Image size 512x512, Slice 75 of 260, CT image
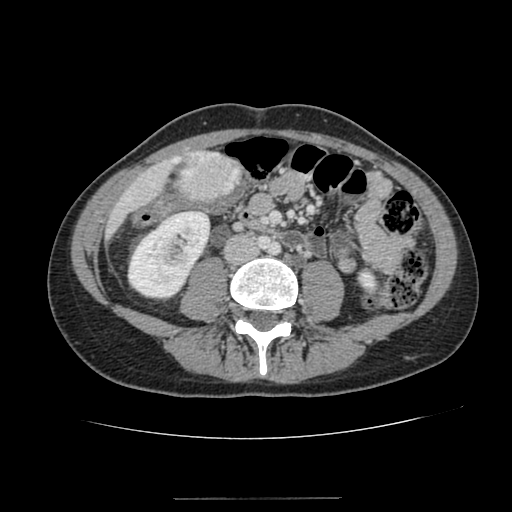
The hepatic lesion lies within box(177, 151, 241, 198). The liver is bounded by box(105, 151, 189, 240). 2 kidney regions are located at box(129, 212, 208, 296); box(361, 273, 373, 286).